Abdomen, CT scan slice
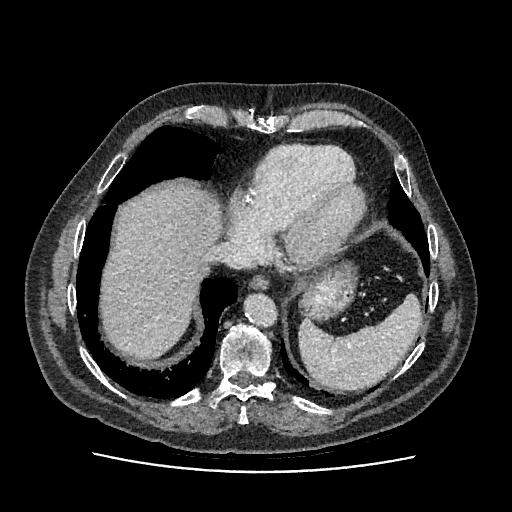 liver: left=100, top=186, right=219, bottom=357